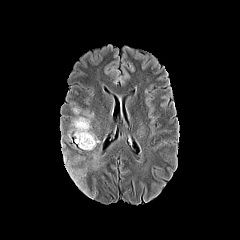
FLAIR MRI.
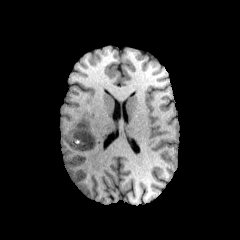
T1-weighted magnetic resonance of the same slice.
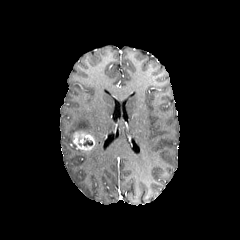
Post-contrast T1-weighted MRI.
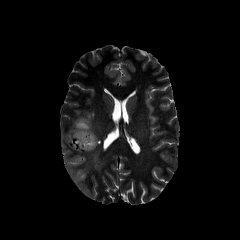
T2-weighted MR.
Edema: bounding box (91,145,104,167), (62,152,83,185), (68,111,93,152).
Enhancing tumor: bounding box (73,130,96,151).